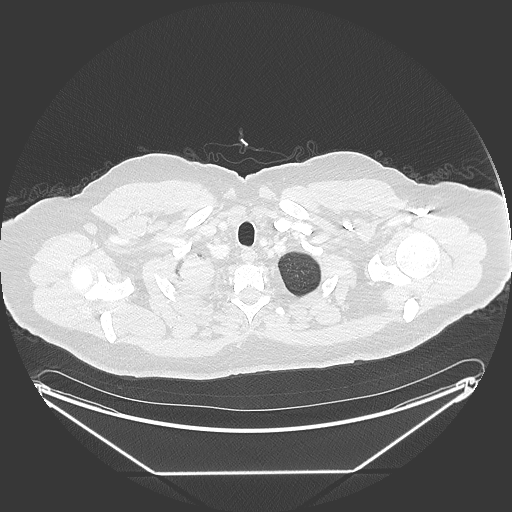
512x512 px. CT slice.
{"lung_tumor": ["region(176, 252, 214, 283)"]}